Field of view 240 mm wide, 1.00 mm slice spacing
FLAIR MRI.
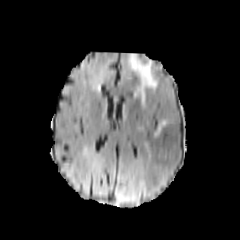
T1-weighted MR image.
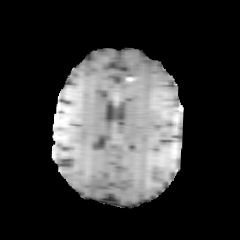
Post-contrast T1-weighted MR.
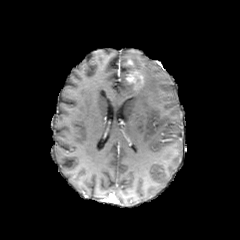
T2-weighted MR image.
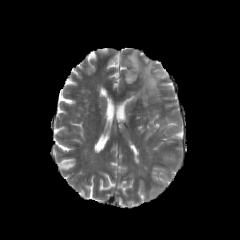
Enhancing tumor at region(126, 70, 144, 89).
Edema at region(153, 121, 169, 133); region(127, 52, 161, 105).